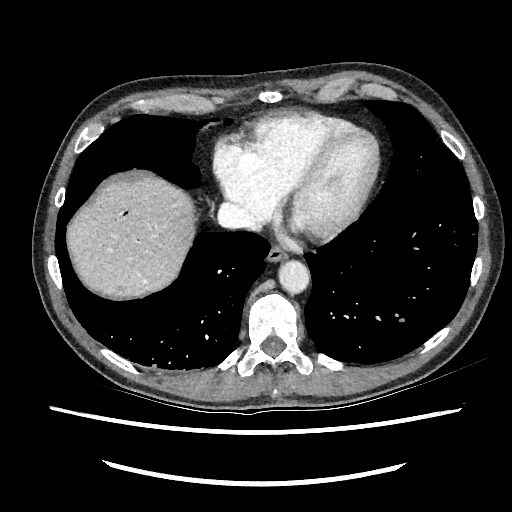
CT scan slice; Image size 512x512

{"liver": ["(x1=68, y1=178, x2=192, y2=296)"]}